Brain | 240x240 px
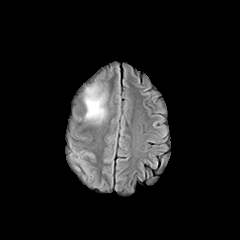
FLAIR MR image.
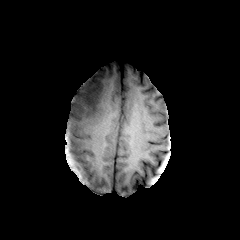
T1-weighted MR.
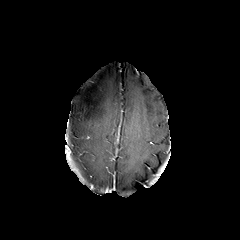
Post-contrast T1-weighted MR image of the same slice.
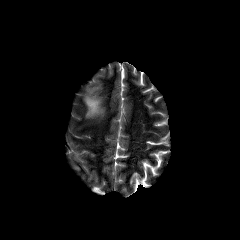
T2-weighted magnetic resonance.
Edema at bbox=[84, 84, 106, 123].